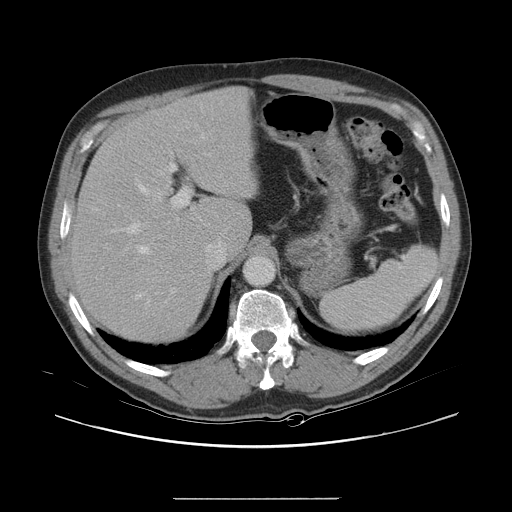
CT slice; Abdomen
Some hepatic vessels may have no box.
Annotated regions:
• hepatic vessel (largest 15 of 16): (168, 163, 175, 172), (159, 192, 161, 200), (171, 288, 175, 292), (136, 294, 142, 298), (136, 181, 147, 193), (201, 134, 203, 138), (112, 222, 139, 234), (160, 172, 163, 174), (205, 154, 210, 155), (176, 218, 178, 220), (195, 124, 196, 126), (146, 300, 149, 306), (137, 246, 150, 254), (206, 245, 210, 249), (201, 107, 202, 109)